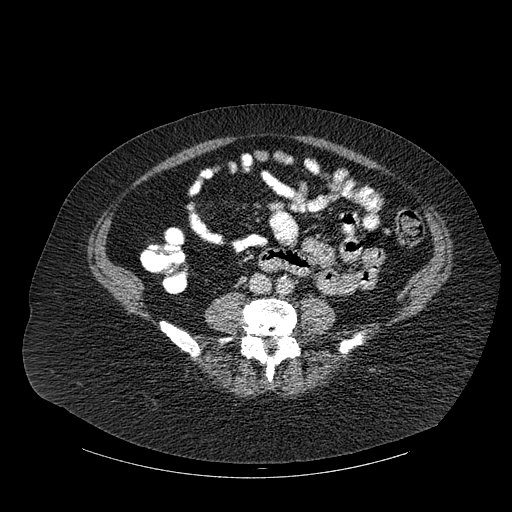

CT scan slice, 512x512
3 bone regions appear at {"x1": 160, "y1": 321, "x2": 199, "y2": 356}, {"x1": 241, "y1": 299, "x2": 299, "y2": 381}, {"x1": 340, "y1": 333, "x2": 363, "y2": 353}.